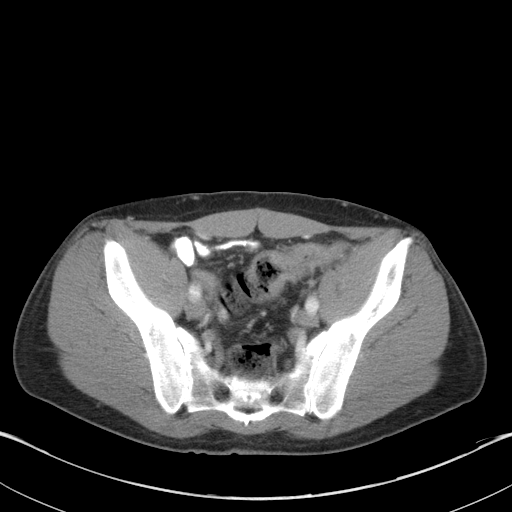

CT image, 512x512 px
Segmented structures:
- colon tumor: box=[245, 244, 340, 293]